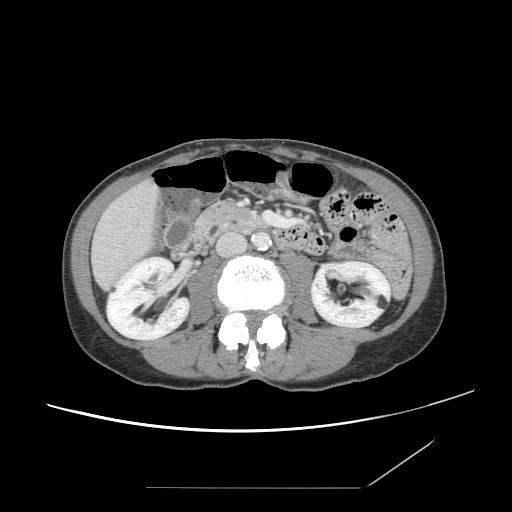
CT image
Annotated regions:
* pancreas: 197, 202, 266, 239